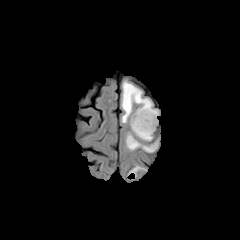
FLAIR MR.
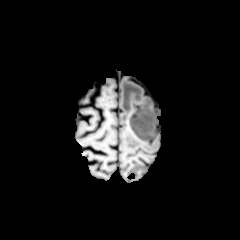
Same slice, T1-weighted MR image.
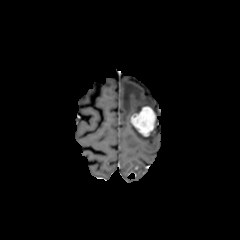
Same slice, post-contrast T1-weighted MR.
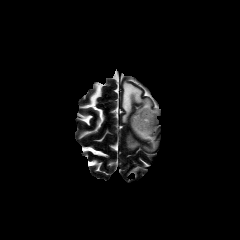
T2-weighted magnetic resonance.
enhancing_tumor:
  - 130 106 155 136
edema:
  - 126 135 140 149
  - 143 142 157 152
  - 122 81 152 123
  - 131 125 153 140